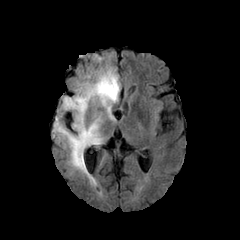
FLAIR MR.
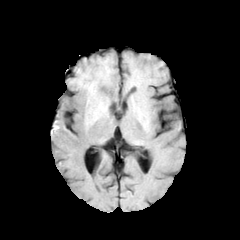
Same slice, T1-weighted MR image.
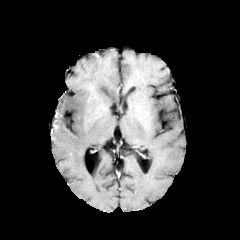
Post-contrast T1-weighted MR image.
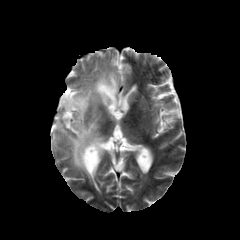
T2-weighted MR image of the same slice.
Edema at x1=52, y1=63, x2=120, y2=183.